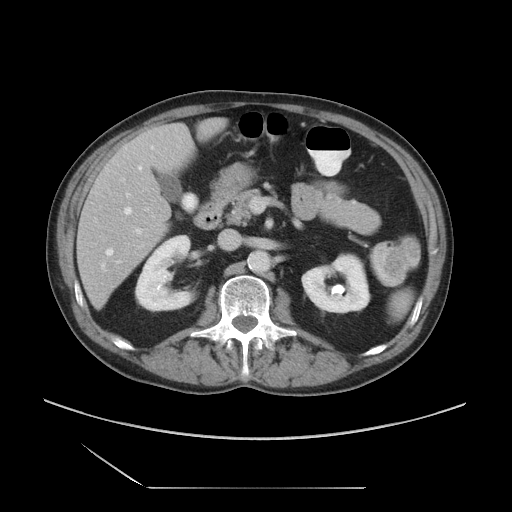
512x512; CT slice; Abdomen
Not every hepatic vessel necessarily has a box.
<segmentation>
  <hepatic_vessel>{"x1": 94, "y1": 218, "x2": 96, "y2": 221}, {"x1": 101, "y1": 263, "x2": 105, "y2": 270}, {"x1": 124, "y1": 207, "x2": 131, "y2": 214}, {"x1": 117, "y1": 260, "x2": 120, "y2": 262}, {"x1": 106, "y1": 249, "x2": 112, "y2": 254}, {"x1": 138, "y1": 166, "x2": 141, "y2": 169}, {"x1": 126, "y1": 193, "x2": 129, "y2": 196}, {"x1": 136, "y1": 228, "x2": 141, "y2": 233}, {"x1": 151, "y1": 146, "x2": 153, "y2": 148}, {"x1": 152, "y1": 215, "x2": 154, "y2": 217}</hepatic_vessel>
</segmentation>